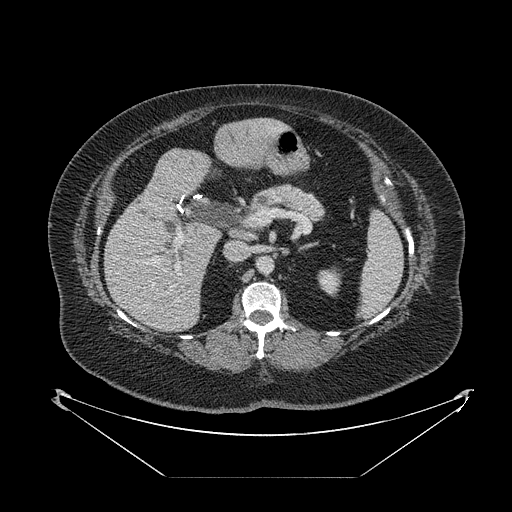 Image size 512x512 | Computed tomography

Pancreas = (248, 183, 326, 221).